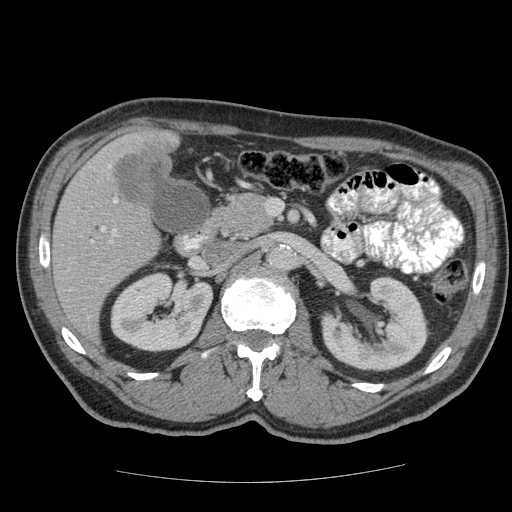 Liver, CT image

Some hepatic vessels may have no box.
Hepatic vessel at (left=113, top=198, right=117, bottom=202), (left=101, top=228, right=104, bottom=230), (left=90, top=241, right=92, bottom=243), (left=99, top=278, right=102, bottom=280).
Liver tumor at (left=115, top=147, right=165, bottom=202).